CT scan slice; Image size 512x512 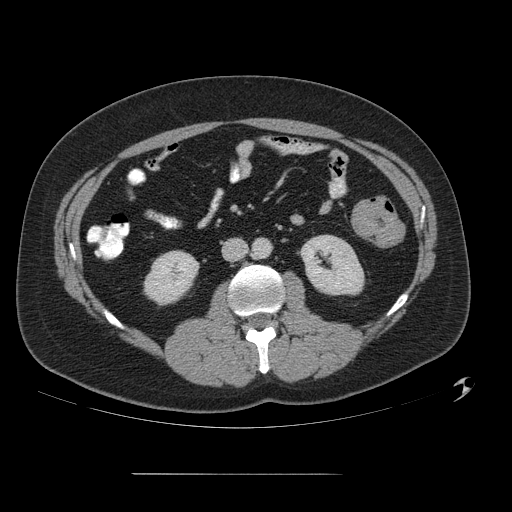
Colon tumor at l=352, t=197, r=404, b=247.